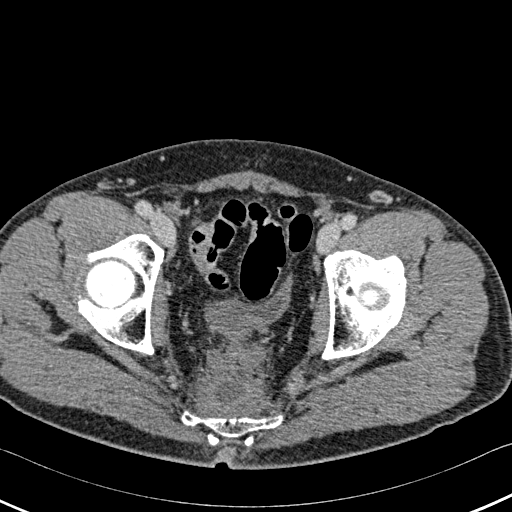 CT scan slice.

Segmented structures:
* bone: 322 250 405 359, 78 234 163 354, 206 433 220 444, 243 434 253 445, 181 411 283 438